MRI slice.

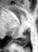 The posterior hippocampus is located at x1=15 y1=34 x2=29 y2=46.